Slice index 28. MR.

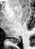 posterior hippocampus: (10, 38, 19, 42)